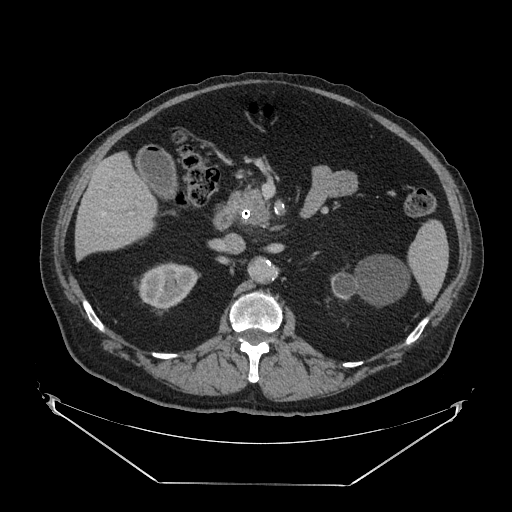
CT scan slice

Pancreatic tumor = [x1=251, y1=201, x2=264, y2=213].
Pancreas = [x1=230, y1=190, x2=268, y2=223].